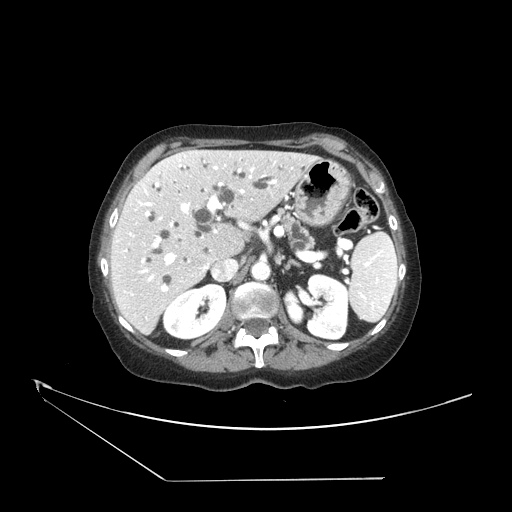 CT; 512x512 px
pancreas:
  - (280, 213, 313, 252)